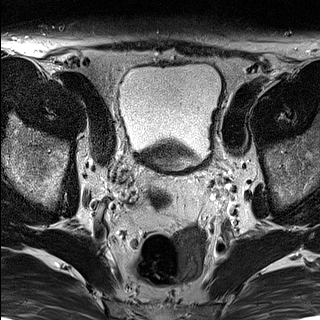
T2-weighted MRI.
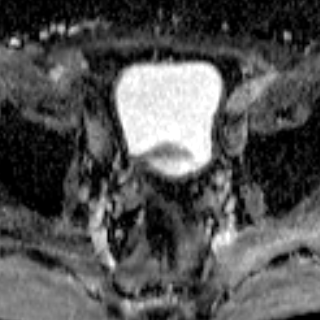
ADC MR image of the same slice.
Pelvis | 320x320
The prostate transition zone lies within rect(150, 148, 187, 169).